FLAIR MR.
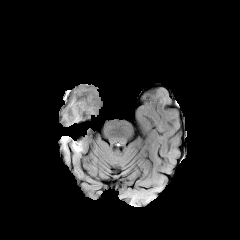
T1-weighted MRI.
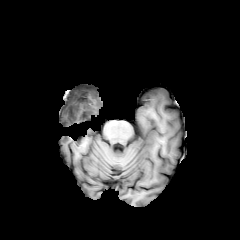
Post-contrast T1-weighted MR image.
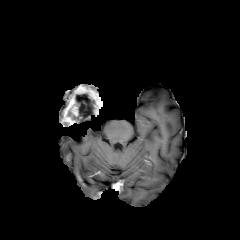
T2-weighted MRI.
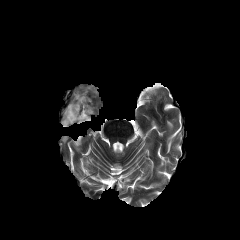
Brain.
edema:
  - box=[76, 92, 93, 119]
non-enhancing_tumor_core:
  - box=[70, 88, 99, 113]
  - box=[76, 104, 83, 121]
enhancing_tumor:
  - box=[64, 102, 79, 122]